FLAIR MRI.
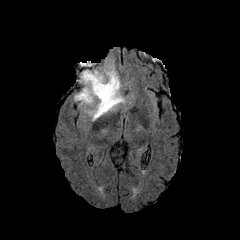
T1-weighted magnetic resonance.
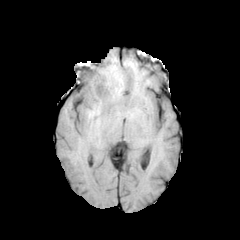
Post-contrast T1-weighted MR image.
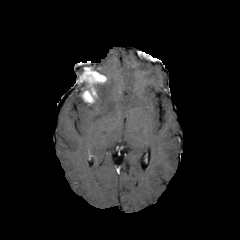
T2-weighted MRI.
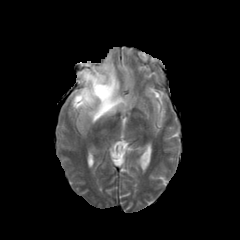
240x240
The enhancing tumor appears at l=77, t=66, r=107, b=105. The edema appears at l=73, t=57, r=126, b=121.